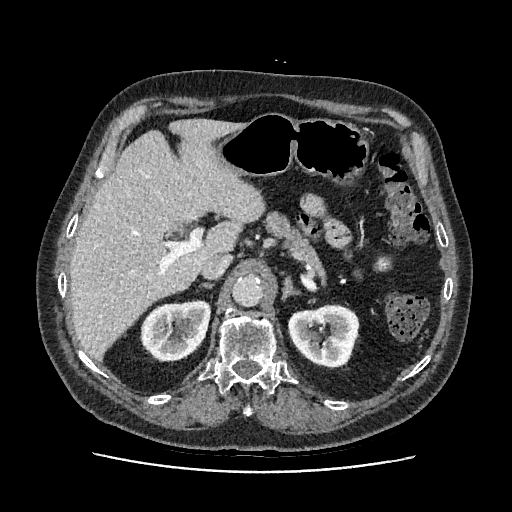 CT slice; Image size 512x512
2 kidney regions are bounded by bbox(289, 306, 358, 366); bbox(142, 301, 209, 360). The liver is at bbox(71, 120, 262, 358).